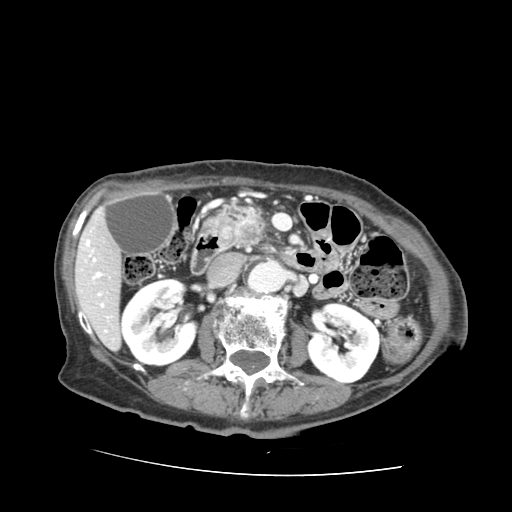

Abdomen, CT scan slice
The pancreas is located at x1=215 y1=204 x2=281 y2=246. The pancreatic tumor is located at x1=221 y1=215 x2=265 y2=246.